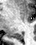 Image size 36x45. Medial temporal lobe. MRI slice. Posterior hippocampus: bounding box x1=7, y1=32, x2=22, y2=39.